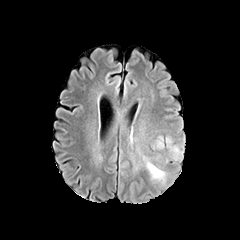
FLAIR MR image.
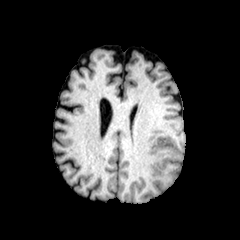
T1-weighted MR.
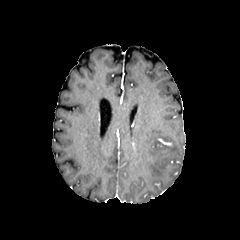
Post-contrast T1-weighted MR of the same slice.
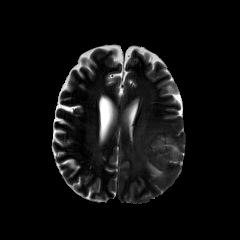
T2-weighted MRI.
<segmentation>
  <edema>x1=147, y1=162, x2=165, y2=179</edema>
</segmentation>